512x512 px | CT slice 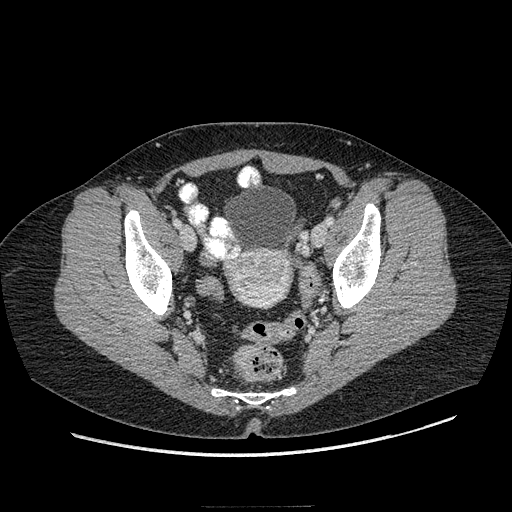
<segmentation>
  <colon_tumor><bbox>236, 346, 258, 380</bbox></colon_tumor>
</segmentation>